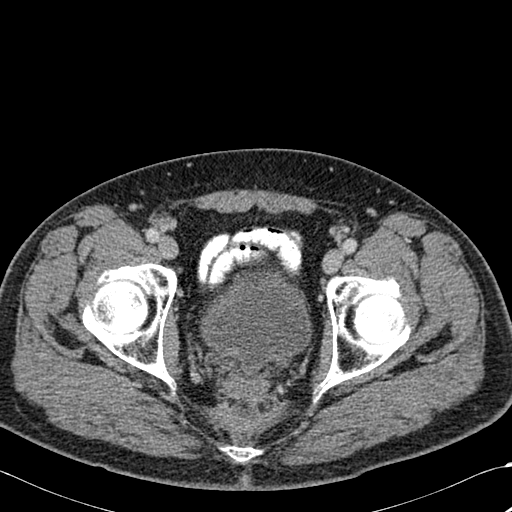

512x512. CT image.
* bone: (left=320, top=276, right=410, bottom=392), (left=83, top=263, right=176, bottom=384), (left=222, top=446, right=260, bottom=461)